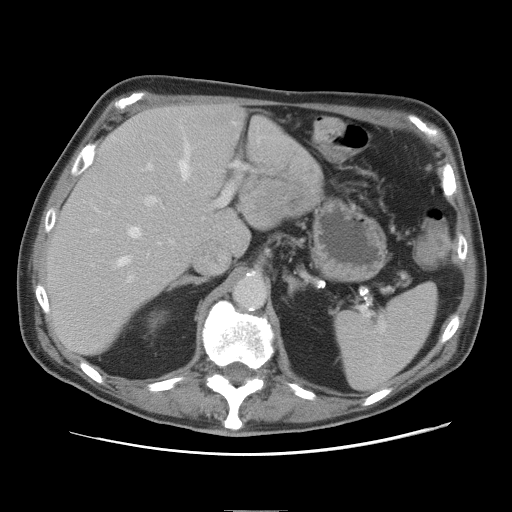

512x512 px | Computed tomography
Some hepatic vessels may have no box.
The liver tumor appears at (x1=285, y1=193, x2=302, y2=208). 9 hepatic vessel regions are bounded by (x1=129, y1=227, x2=140, y2=237), (x1=146, y1=197, x2=156, y2=204), (x1=148, y1=164, x2=152, y2=169), (x1=128, y1=276, x2=132, y2=281), (x1=180, y1=139, x2=190, y2=179), (x1=171, y1=240, x2=173, y2=242), (x1=242, y1=165, x2=247, y2=169), (x1=118, y1=257, x2=130, y2=265), (x1=216, y1=199, x2=225, y2=206).